CT image | Slice 85/366 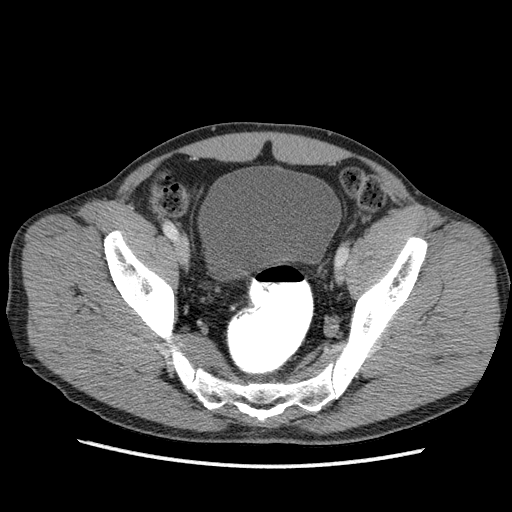 Urinary bladder: box=[198, 166, 340, 280].